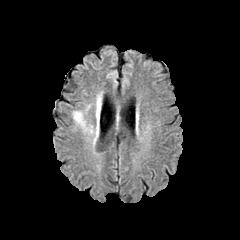
FLAIR MR.
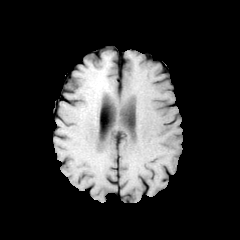
T1-weighted MRI.
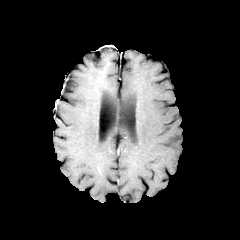
Same slice, post-contrast T1-weighted MR image.
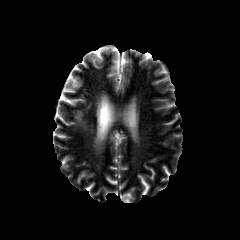
T2-weighted MRI.
Edema = [74, 94, 101, 137].